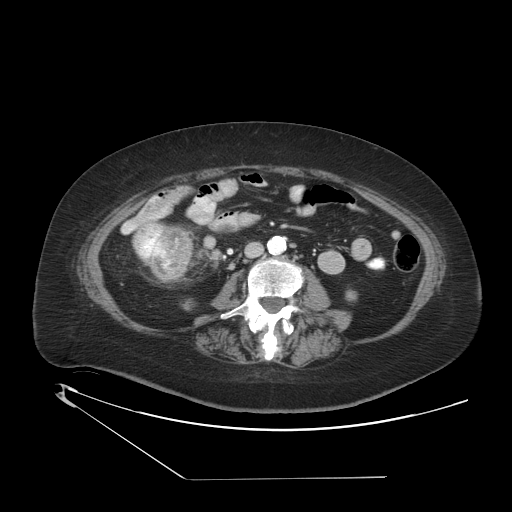

CT scan slice
Colon tumor = bbox(150, 227, 192, 278).